Slice index 6. Image width 38 mm. MRI slice. Medial temporal lobe. Image size 38x52.

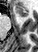

* anterior hippocampus: 13, 7, 26, 16